240x240; Brain; Field of view 240 mm wide, 1.00 mm slice spacing
FLAIR magnetic resonance.
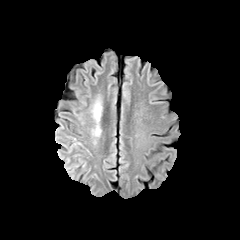
T1-weighted MR.
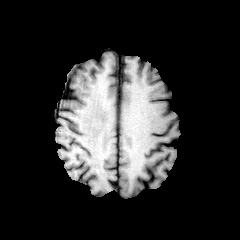
Post-contrast T1-weighted MRI.
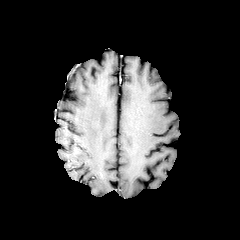
T2-weighted magnetic resonance.
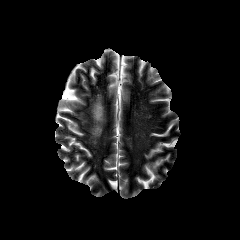
edema: <bbox>91, 94, 103, 137</bbox>